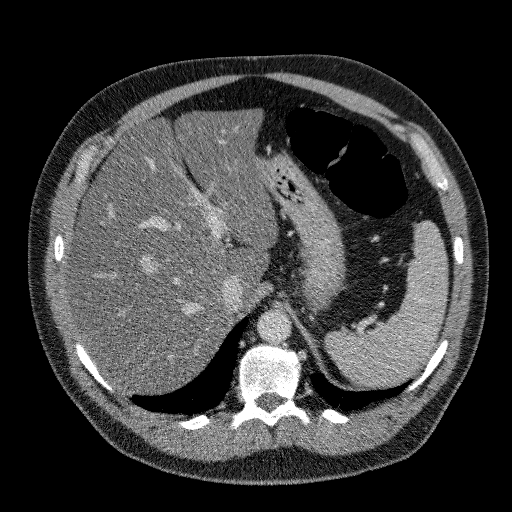

Abdomen | CT | 512x512 px
Segmented structures:
* liver: 69 109 276 393